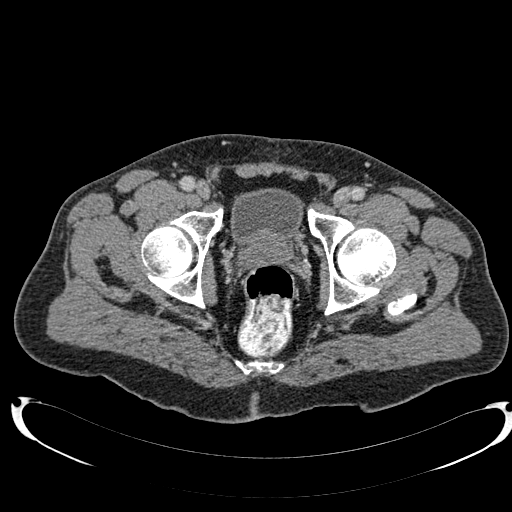

CT scan slice

Urinary bladder: bounding box (left=230, top=188, right=303, bottom=248).